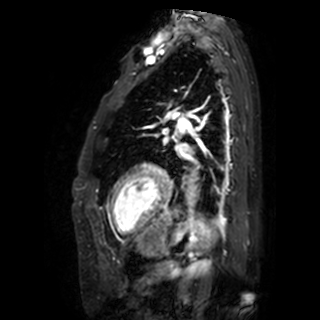
MRI

Left atrium: bbox(178, 145, 187, 156).